Slice 486/654, 512x512, CT image 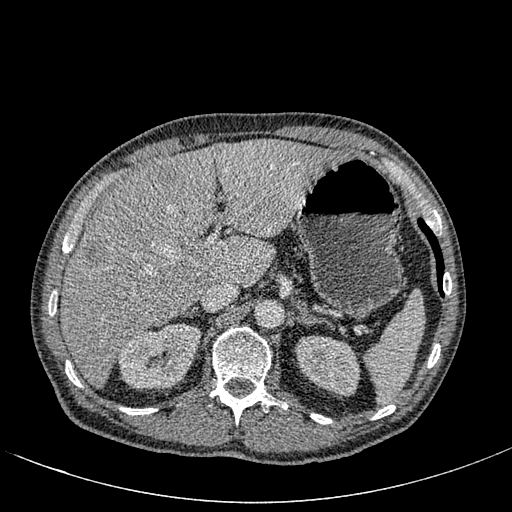

Kidney: bounding box x1=117 y1=324 x2=200 y2=388, x1=295 y1=336 x2=359 y2=394.
Focal liver lesion: bounding box x1=213 y1=144 x2=225 y2=155, x1=84 y1=240 x2=103 y2=265, x1=154 y1=162 x2=175 y2=182.
Liver: bounding box x1=60 y1=139 x2=349 y2=387.